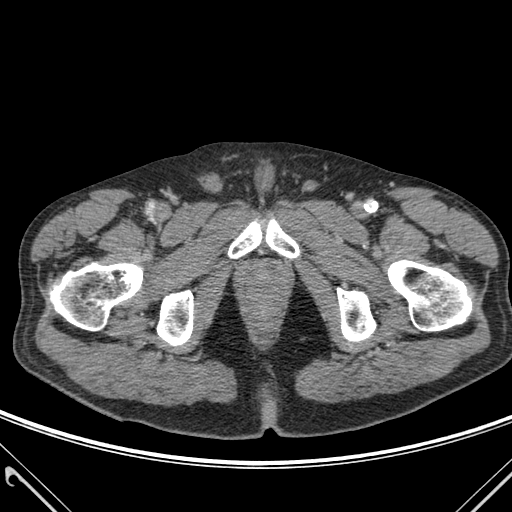
CT.

6 bone regions are bounded by 157:290:193:345, 266:219:299:257, 228:221:261:258, 337:288:375:341, 388:260:471:330, 50:263:142:330.